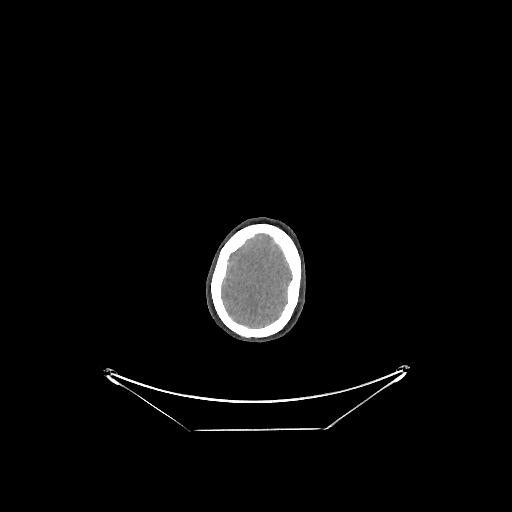 CT scan slice, Image size 512x512
Brain = [221,233,292,328].